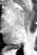 Medial temporal lobe. MRI slice.
Segmented structures:
* posterior hippocampus: (x1=10, y1=44, x2=20, y2=49)